240x240.
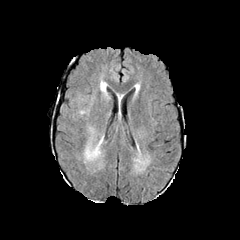
FLAIR MR.
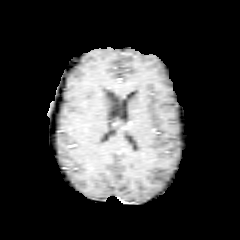
Same slice, T1-weighted MRI.
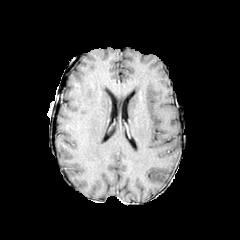
Post-contrast T1-weighted MR.
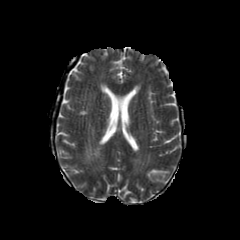
T2-weighted magnetic resonance.
{
  "edema": [
    "<box>85,137,102,158</box>"
  ]
}